Image width 500 mm; CT; 512x512
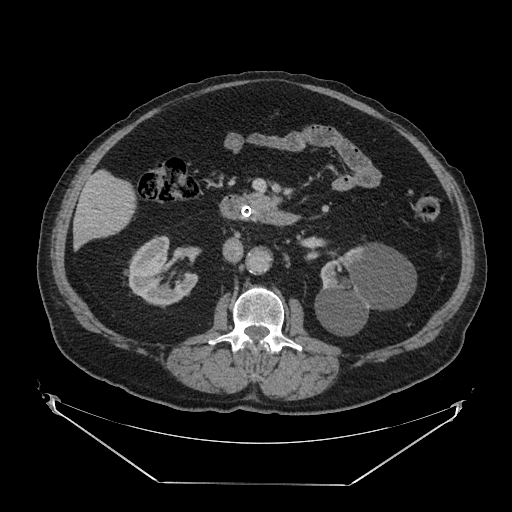 Pancreas: bounding box <bbox>247, 194, 277, 209</bbox>.